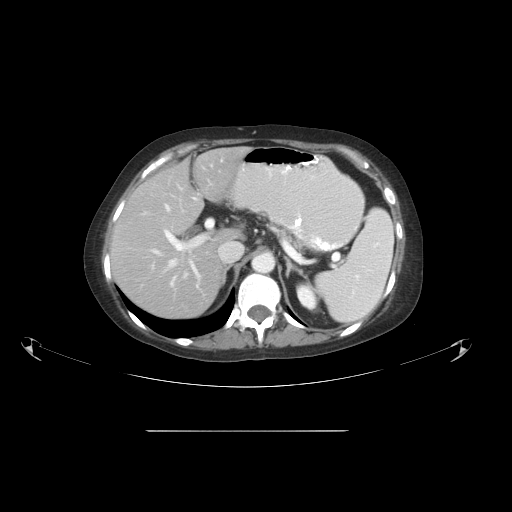

Abdomen; CT scan slice

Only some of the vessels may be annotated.
hepatic vessel: 153, 249, 161, 255; 164, 230, 175, 246; 165, 258, 176, 270; 143, 212, 147, 214; 177, 249, 179, 250; 218, 246, 221, 254; 193, 197, 196, 200; 165, 204, 169, 210; 184, 272, 187, 277; 220, 159, 222, 161; 189, 261, 200, 287; 152, 265, 153, 268; 170, 276, 176, 286